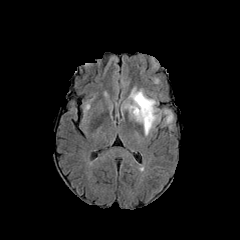
FLAIR MR.
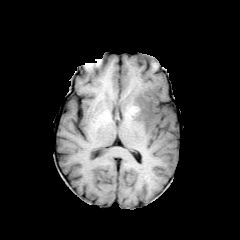
T1-weighted MR image of the same slice.
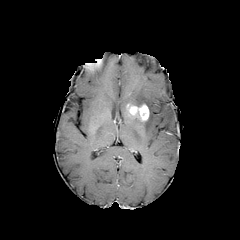
Post-contrast T1-weighted MR image of the same slice.
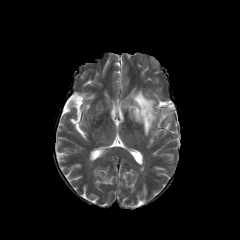
Same slice, T2-weighted MR image.
Brain | Image size 240x240
* edema: [129, 89, 156, 135], [162, 110, 172, 124]
* enhancing tumor: [126, 104, 149, 121]